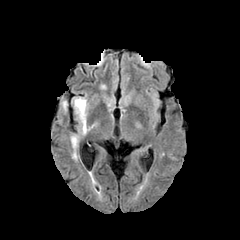
FLAIR MR.
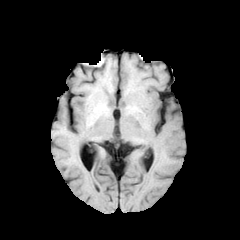
T1-weighted MR image of the same slice.
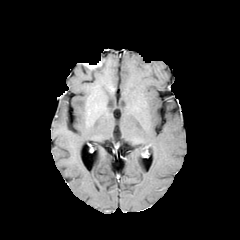
Same slice, post-contrast T1-weighted MRI.
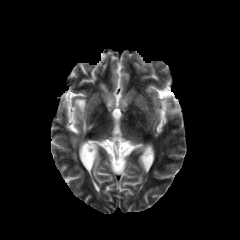
T2-weighted MR of the same slice.
Brain.
The edema lies within 70,94,96,159.